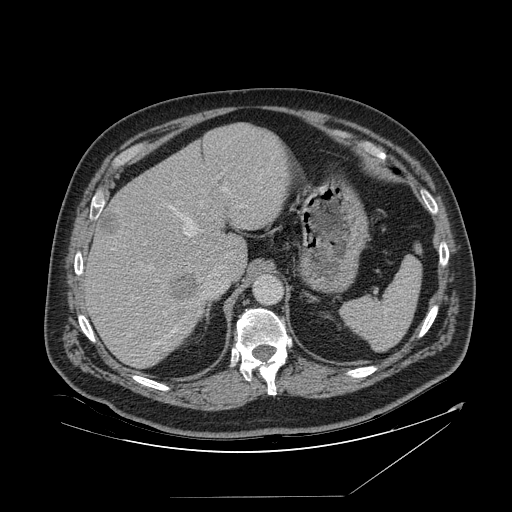 Computed tomography

• spleen: (341, 257, 421, 350)